Computed tomography
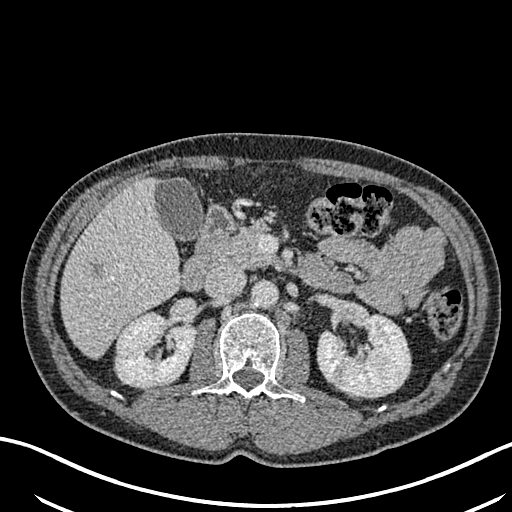
{
  "liver_lesion": [
    "x1=89, y1=259, x2=105, y2=278"
  ],
  "kidney": [
    "x1=318, y1=308, x2=410, y2=396",
    "x1=116, y1=314, x2=195, y2=387"
  ],
  "liver": [
    "x1=62, y1=178, x2=180, y2=357"
  ]
}